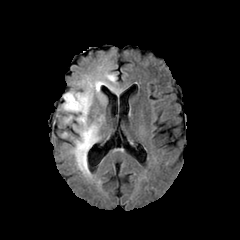
FLAIR magnetic resonance.
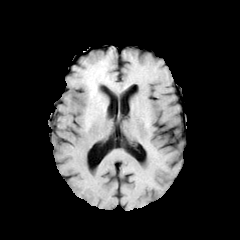
T1-weighted MR.
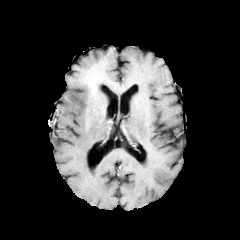
Post-contrast T1-weighted MR image.
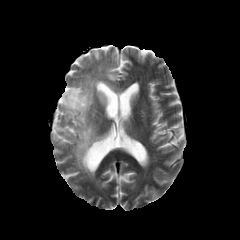
T2-weighted MR of the same slice.
non-enhancing tumor core: x1=86 y1=76 x2=105 y2=97 | edema: x1=96 y1=67 x2=121 y2=105, x1=61 y1=76 x2=100 y2=178